CT scan slice | 512x512 | Slice 61 of 86
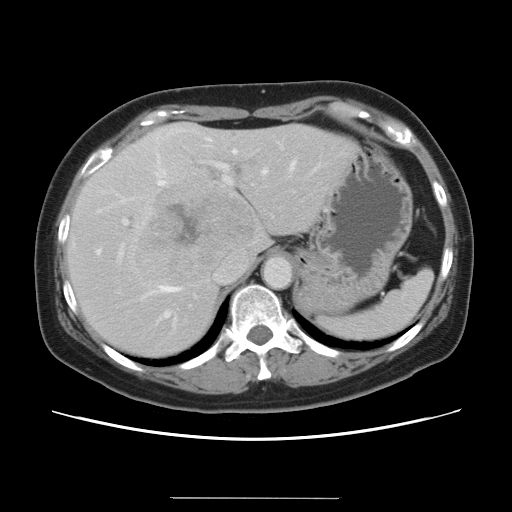
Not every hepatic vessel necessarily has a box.
The most prominent 15 hepatic vessel regions (of 21) are bounded by [x1=145, y1=293, x2=151, y2=296], [x1=160, y1=287, x2=178, y2=291], [x1=262, y1=169, x2=266, y2=174], [x1=158, y1=181, x2=164, y2=185], [x1=119, y1=250, x2=122, y2=259], [x1=173, y1=318, x2=176, y2=324], [x1=95, y1=250, x2=100, y2=253], [x1=206, y1=138, x2=210, y2=146], [x1=312, y1=164, x2=320, y2=171], [x1=164, y1=312, x2=169, y2=317], [x1=156, y1=171, x2=164, y2=175], [x1=290, y1=162, x2=294, y2=170], [x1=123, y1=220, x2=127, y2=224], [x1=122, y1=199, x2=129, y2=201], [x1=205, y1=161, x2=232, y2=184]. The liver tumor is located at [x1=135, y1=177, x2=254, y2=284].